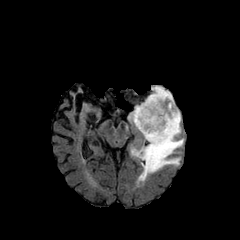
FLAIR MR image.
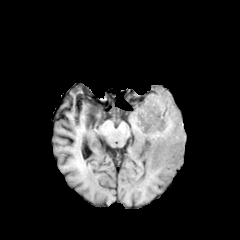
Same slice, T1-weighted MRI.
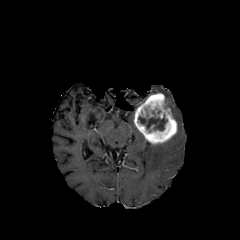
Post-contrast T1-weighted MRI.
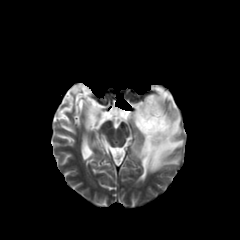
T2-weighted MR image.
Image size 240x240 | Head
<segmentation>
  <edema>(left=127, top=111, right=134, bottom=123), (left=130, top=86, right=184, bottom=183)</edema>
  <enhancing_tumor>(left=134, top=92, right=177, bottom=145)</enhancing_tumor>
  <non-enhancing_tumor_core>(left=146, top=118, right=166, bottom=130)</non-enhancing_tumor_core>
</segmentation>